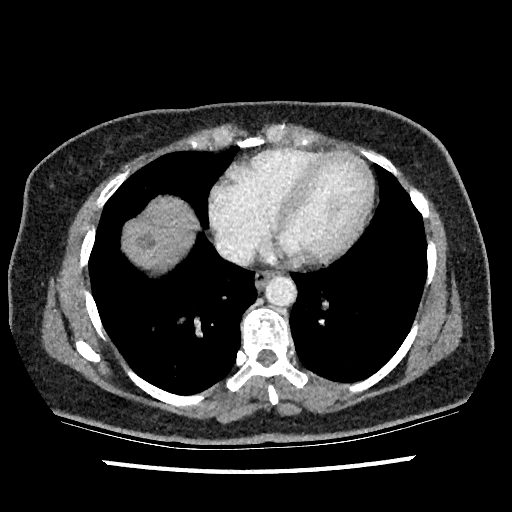 CT, Abdomen

The liver is located at <bbox>124, 198, 194, 267</bbox>. The hepatic lesion appears at <bbox>140, 235, 155, 249</bbox>.